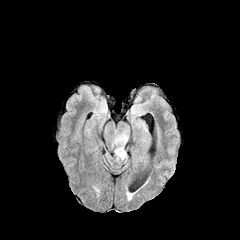
FLAIR MRI.
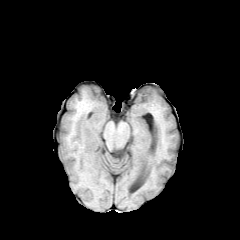
T1-weighted MR.
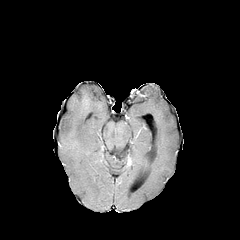
Post-contrast T1-weighted magnetic resonance.
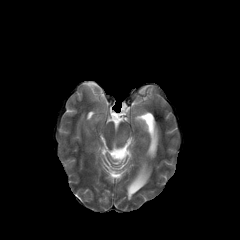
T2-weighted magnetic resonance.
Head
edema: (x1=112, y1=133, x2=129, y2=163)